Lower abdomen | CT 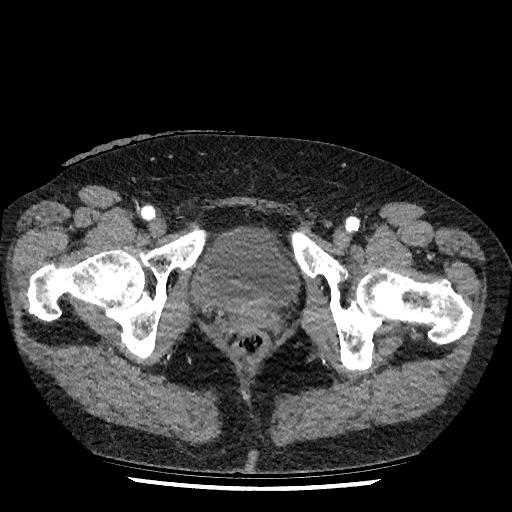
<segmentation>
  <urinary_bladder>bbox=[194, 226, 296, 315]</urinary_bladder>
</segmentation>